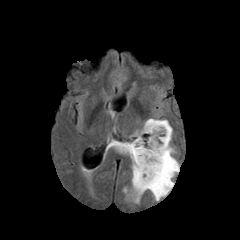
FLAIR MR image.
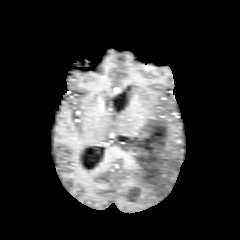
Same slice, T1-weighted MRI.
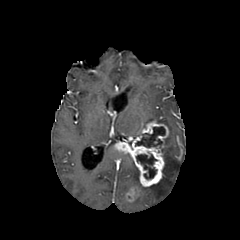
Post-contrast T1-weighted MR image.
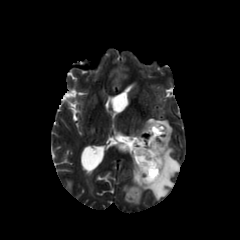
Same slice, T2-weighted MR image.
non-enhancing tumor core: x1=136, y1=155, x2=156, y2=178; x1=136, y1=126, x2=166, y2=147 | edema: x1=131, y1=159, x2=138, y2=185; x1=142, y1=119, x2=179, y2=201 | enhancing tumor: x1=125, y1=185, x2=141, y2=202; x1=114, y1=120, x2=169, y2=187